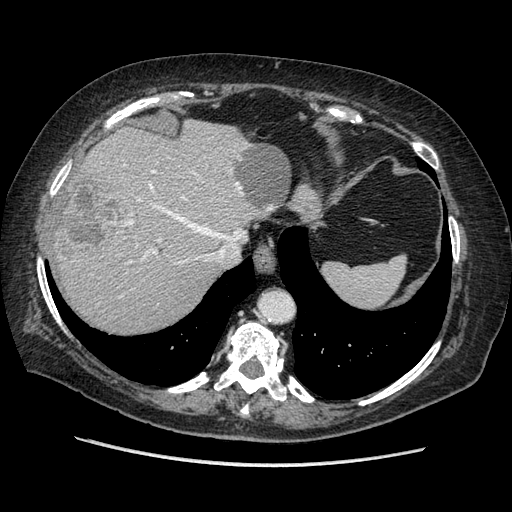

Abdomen; 512x512; CT slice
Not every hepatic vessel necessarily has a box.
Hepatic vessel: 206,249,224,259; 130,220,132,223; 148,248,156,252; 151,186,152,189; 158,205,240,240.
Liver tumor: 58,174,131,252.